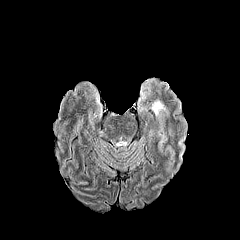
FLAIR magnetic resonance.
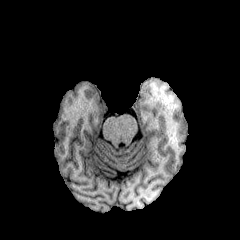
T1-weighted MR of the same slice.
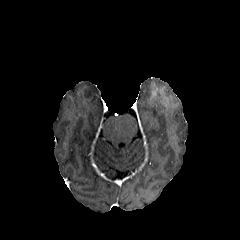
Post-contrast T1-weighted MR image.
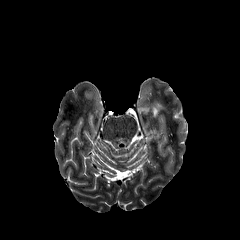
Same slice, T2-weighted MRI.
Annotated regions:
• edema: [152,101,167,116]